CT scan slice, Pelvis, 512x512 px, Field of view 387x387 mm 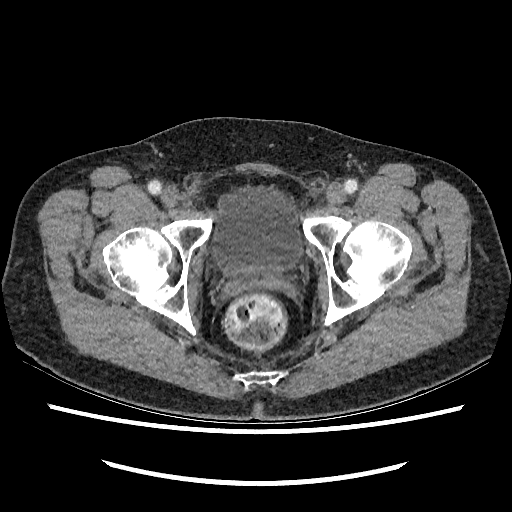 {"urinary_bladder": ["box=[208, 184, 310, 275]"]}